Head | Slice 108/155 | Image size 240x240
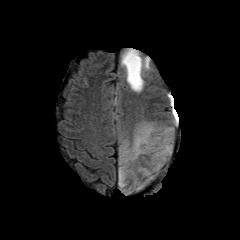
FLAIR magnetic resonance.
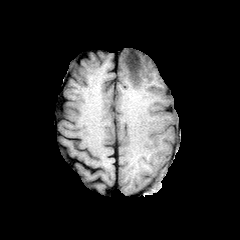
T1-weighted magnetic resonance of the same slice.
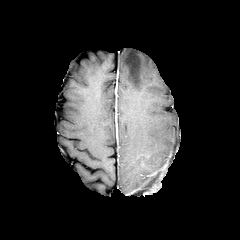
Post-contrast T1-weighted MRI of the same slice.
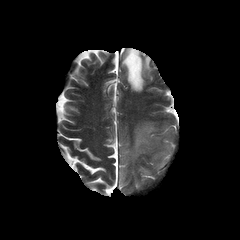
T2-weighted MRI of the same slice.
Non-enhancing tumor core = l=126, t=52, r=139, b=81.
Edema = l=119, t=166, r=125, b=186; l=134, t=126, r=156, b=151; l=120, t=49, r=150, b=92.